Head
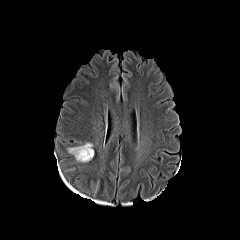
FLAIR magnetic resonance.
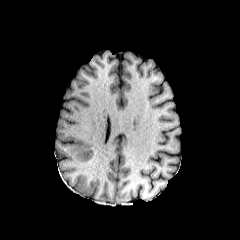
T1-weighted MR image of the same slice.
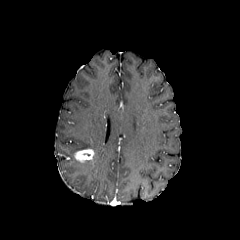
Same slice, post-contrast T1-weighted MR image.
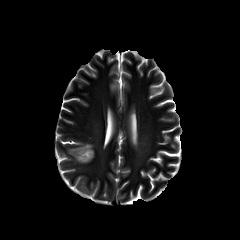
T2-weighted magnetic resonance.
Enhancing tumor at <bbox>74, 149, 94, 162</bbox>.
Edema at <bbox>68, 142, 93, 155</bbox>.